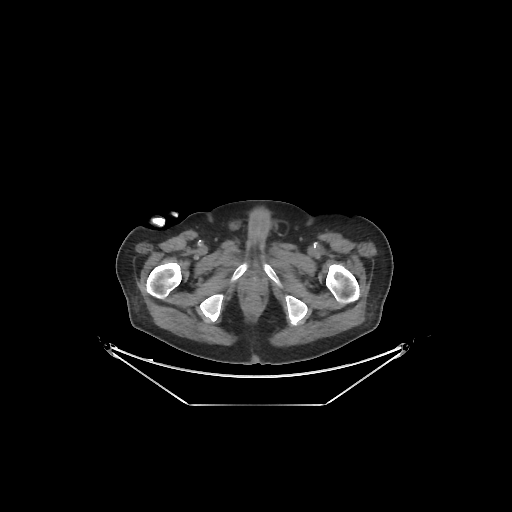
CT scan slice
7 bone regions are bounded by x1=152 y1=218 x2=164 y2=225, x1=263 y1=264 x2=280 y2=285, x1=232 y1=263 x2=247 y2=281, x1=285 y1=295 x2=307 y2=324, x1=200 y1=294 x2=223 y2=321, x1=326 y1=264 x2=359 y2=303, x1=146 y1=262 x2=181 y2=298.